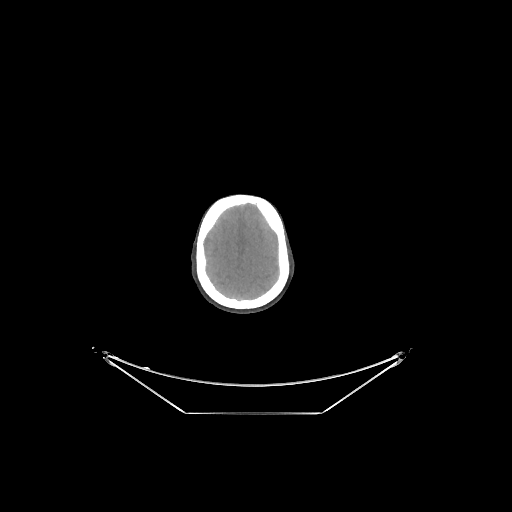
Computed tomography | Image size 512x512
• brain: x1=203 y1=203 x2=278 y2=300